Field of view 240x240 mm. Head. Slice index 45.
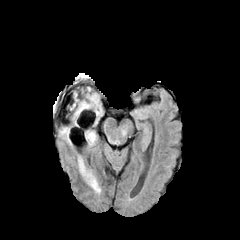
FLAIR magnetic resonance.
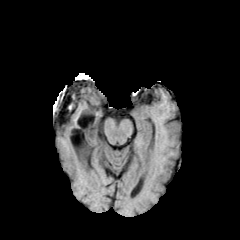
T1-weighted MR of the same slice.
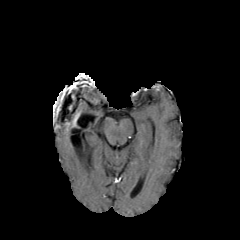
Same slice, post-contrast T1-weighted MR image.
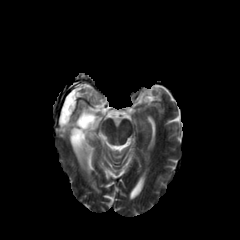
T2-weighted MR.
3 edema regions are located at <bbox>78, 157, 100, 193</bbox>, <bbox>60, 126, 73, 141</bbox>, <bbox>74, 87, 101, 115</bbox>.